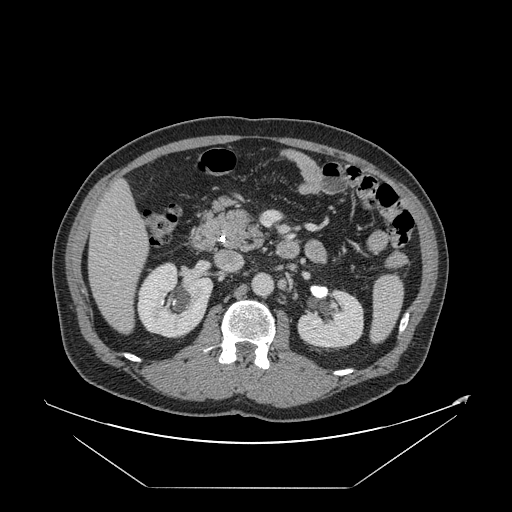 512x512. Liver. CT.
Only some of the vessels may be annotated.
hepatic_vessel:
  - bbox=[109, 244, 110, 245]